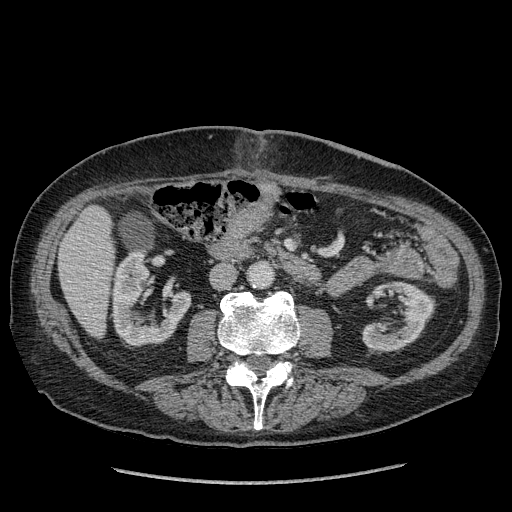
Abdomen, CT image
The liver lies within x1=58 y1=206 x2=114 y2=338. 2 kidney regions appear at x1=363 y1=282 x2=434 y2=351, x1=113 y1=252 x2=190 y2=345.